CT | 512x512
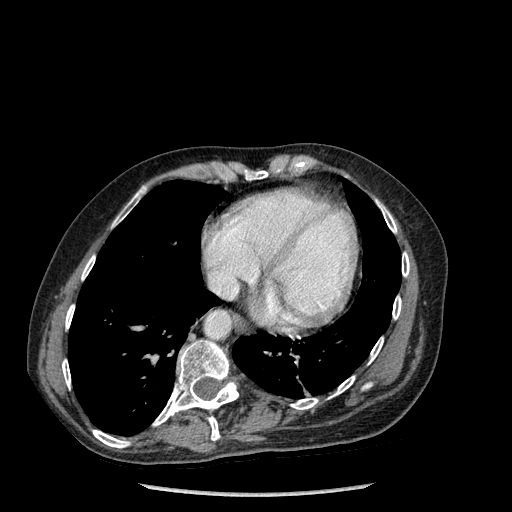
* lung: left=232, top=179, right=401, bottom=398; left=68, top=180, right=225, bottom=435
* bone: left=208, top=416, right=219, bottom=440; left=362, top=382, right=372, bottom=389; left=81, top=255, right=95, bottom=280; left=62, top=359, right=70, bottom=389; left=153, top=340, right=238, bottom=426; left=112, top=187, right=144, bottom=227; left=290, top=398, right=318, bottom=409; left=65, top=304, right=74, bottom=329; left=92, top=430, right=130, bottom=448; left=392, top=295, right=401, bottom=319; left=244, top=170, right=268, bottom=180; left=328, top=376, right=355, bottom=398; left=368, top=337, right=383, bottom=364; left=402, top=252, right=409, bottom=276; left=376, top=200, right=396, bottom=233